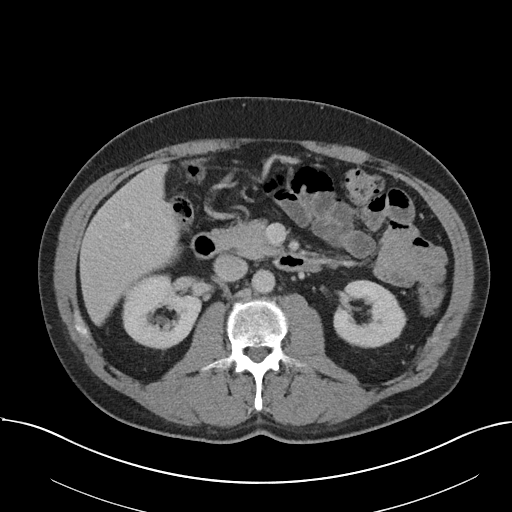 Liver | Computed tomography
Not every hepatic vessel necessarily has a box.
Hepatic vessel = 124:223:129:227, 108:298:111:300.